240x240 px. Brain.
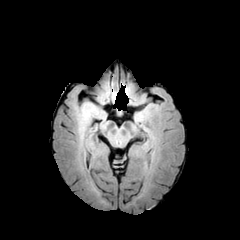
FLAIR MR image.
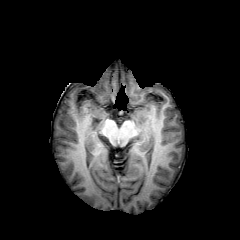
T1-weighted MR.
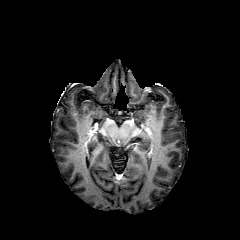
Post-contrast T1-weighted magnetic resonance.
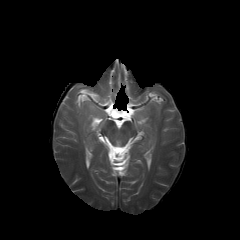
T2-weighted MRI of the same slice.
{"edema": ["bbox=[135, 114, 145, 125]", "bbox=[81, 102, 103, 123]"]}